Slice index 16; Liver; 512x512 px; CT scan slice 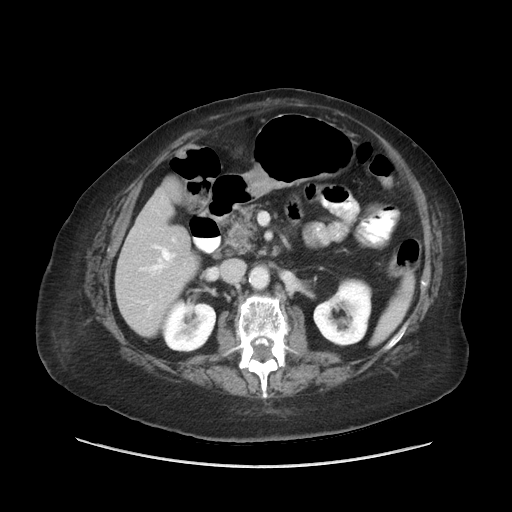

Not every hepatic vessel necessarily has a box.
<segmentation>
  <hepatic_vessel>bbox(167, 254, 169, 258)</hepatic_vessel>
</segmentation>